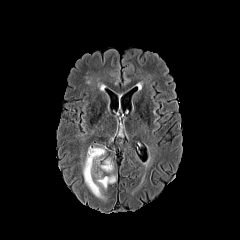
FLAIR MR image.
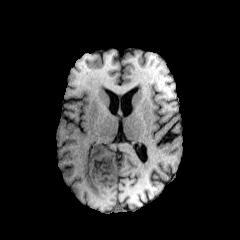
Same slice, T1-weighted magnetic resonance.
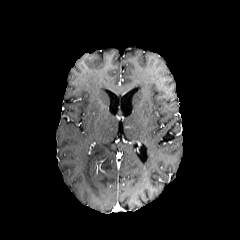
Post-contrast T1-weighted MRI of the same slice.
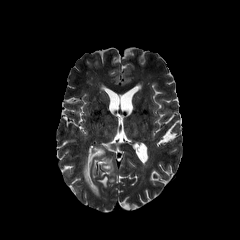
T2-weighted MRI.
Head
Findings:
• edema: <box>103,162,114,171</box>, <box>80,143,116,197</box>
• non-enhancing tumor core: <box>101,156,112,168</box>